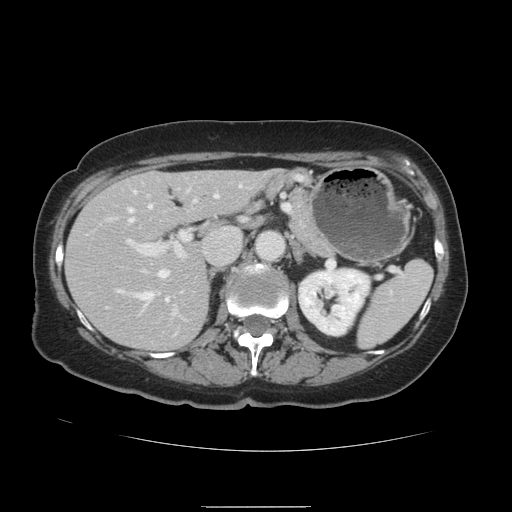

Abdomen, CT
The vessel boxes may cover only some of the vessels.
Hepatic vessel: rect(126, 217, 132, 222); rect(165, 298, 168, 301); rect(148, 205, 151, 208); rect(130, 292, 152, 303); rect(117, 290, 124, 293); rect(136, 243, 162, 255); rect(133, 190, 135, 193); rect(106, 219, 111, 220); rect(238, 185, 241, 187); rect(193, 199, 196, 201); rect(157, 270, 168, 277); rect(176, 250, 185, 256); rect(126, 208, 132, 213); rect(214, 194, 217, 197); rect(126, 239, 132, 244).